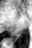
MR image. 32x48. Hippocampus. Posterior hippocampus = rect(17, 33, 20, 37); rect(6, 39, 16, 42).